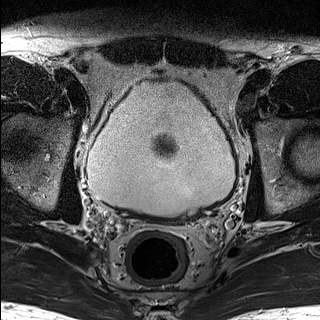
T2-weighted MR image.
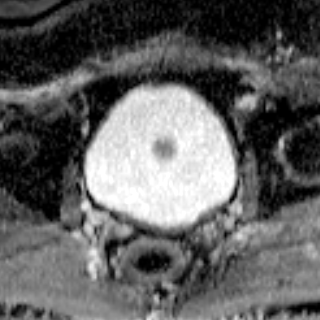
ADC MRI of the same slice.
* prostate transition zone: [153,137,177,159]